Computed tomography | Field of view 341x341 mm 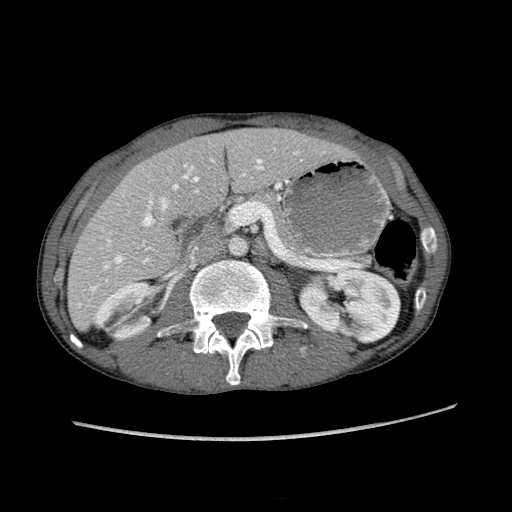
2 kidney regions are bounded by l=94, t=283, r=152, b=337; l=302, t=266, r=398, b=341. The liver is at l=65, t=127, r=353, b=326.